512x512 px. CT image. Abdomen.
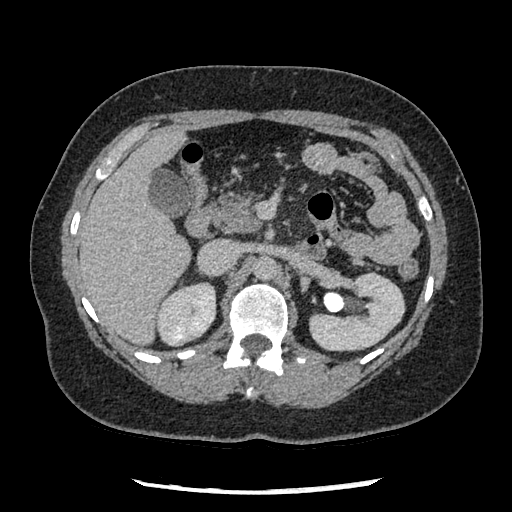

Pancreas: box(215, 192, 260, 233).